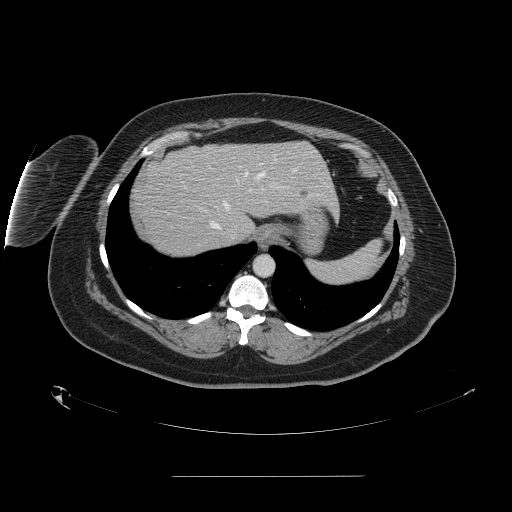

CT
spleen: (307,241,380,285)